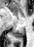
Medial temporal lobe | Magnetic resonance
Posterior hippocampus — 13,28,24,38.